FLAIR MRI.
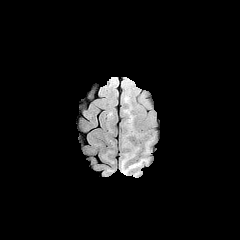
T1-weighted magnetic resonance.
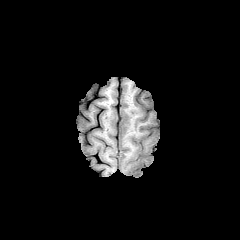
Post-contrast T1-weighted magnetic resonance.
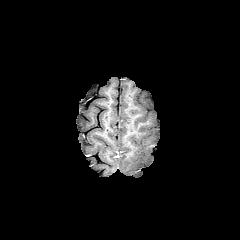
T2-weighted MR.
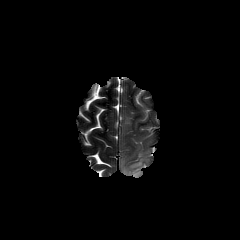
Edema at 126 159 144 171.